FLAIR MRI.
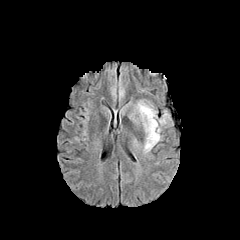
T1-weighted MRI.
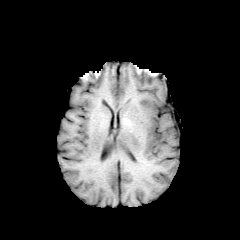
Post-contrast T1-weighted MRI.
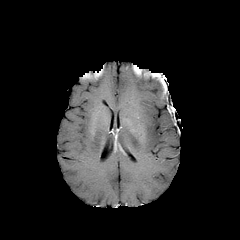
T2-weighted magnetic resonance.
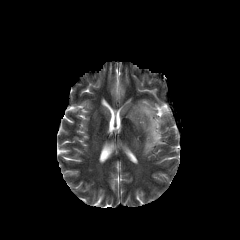
240x240 px
edema: bbox=[158, 110, 170, 126]; bbox=[129, 100, 162, 153]